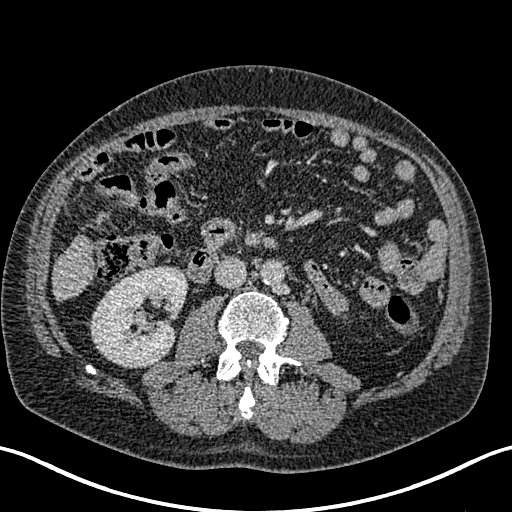

Abdomen | CT image

2 liver regions appear at {"x1": 52, "y1": 235, "x2": 93, "y2": 301}, {"x1": 95, "y1": 213, "x2": 108, "y2": 226}. The kidney is located at {"x1": 91, "y1": 267, "x2": 186, "y2": 367}.